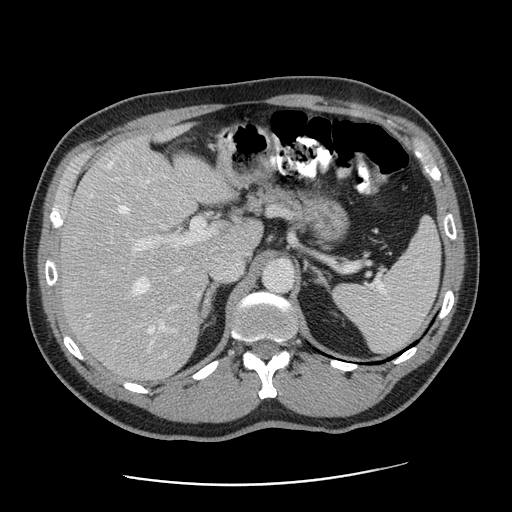

Computed tomography.
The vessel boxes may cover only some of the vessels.
Findings:
• hepatic vessel: 202, 244, 247, 280; 108, 161, 113, 166; 203, 275, 203, 278; 165, 355, 166, 357; 133, 276, 148, 293; 133, 217, 211, 250; 149, 328, 153, 332; 179, 267, 182, 269; 119, 206, 127, 212; 161, 321, 165, 329